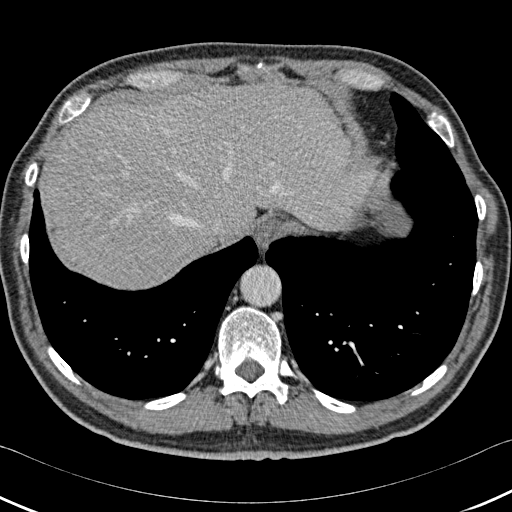 Computed tomography | Image size 512x512
Lung: bounding box bbox(29, 188, 261, 400); bbox(265, 92, 478, 404).
Bone: bounding box bbox(475, 195, 485, 219); bbox(25, 163, 37, 185); bbox(48, 347, 80, 384); bbox(144, 393, 185, 409); bbox(20, 234, 28, 263); bbox(473, 262, 482, 294); bbox(64, 99, 89, 122); bbox(411, 365, 446, 395); bbox(313, 390, 355, 413); bbox(429, 113, 453, 146); bbox(216, 307, 295, 404); bbox(61, 101, 72, 112).
Liver: bounding box bbox(40, 84, 373, 289).